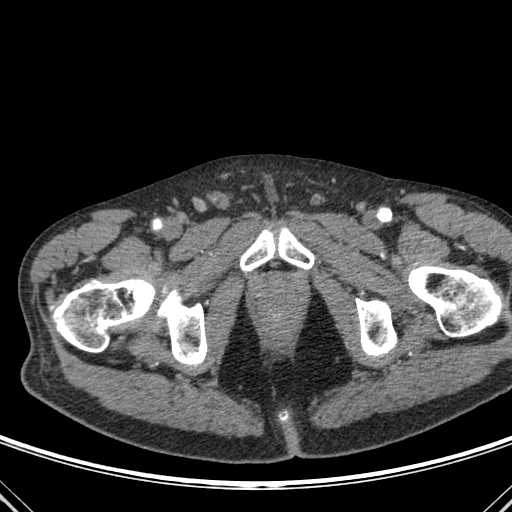

CT scan slice
Bone: rect(408, 265, 506, 336); rect(53, 278, 207, 365); rect(355, 298, 396, 356); rect(240, 227, 314, 271).